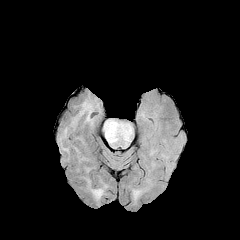
FLAIR magnetic resonance.
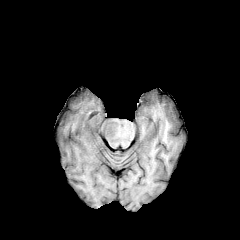
Same slice, T1-weighted magnetic resonance.
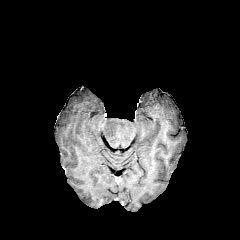
Post-contrast T1-weighted MR.
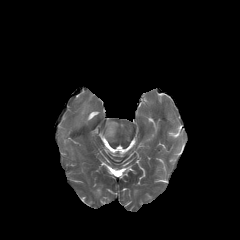
T2-weighted MR image.
Head
Edema at region(71, 100, 92, 129); region(58, 129, 67, 140); region(92, 186, 107, 198).